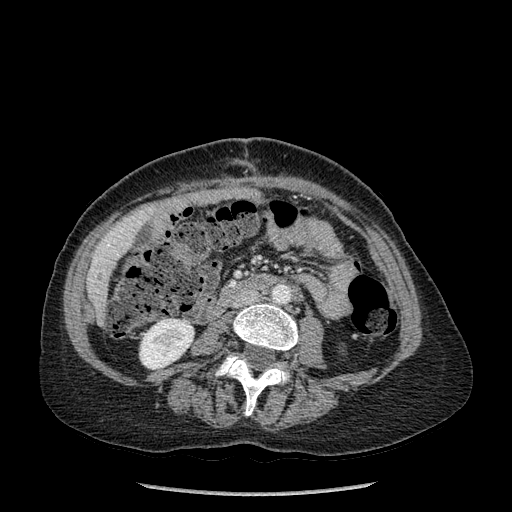 Computed tomography | 512x512

Kidney: <bbox>140, 319, 193, 369</bbox>.
Liver: <bbox>86, 207, 155, 328</bbox>.
Bone: <bbox>216, 353, 289, 415</bbox>, <bbox>233, 303, 298, 350</bbox>.